FLAIR magnetic resonance.
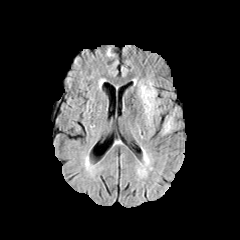
T1-weighted MRI.
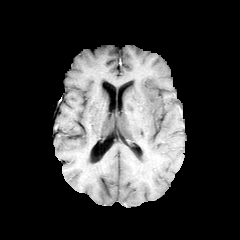
Post-contrast T1-weighted MR image.
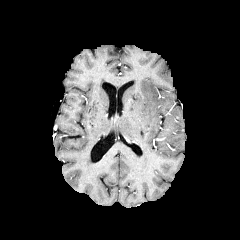
T2-weighted MR image.
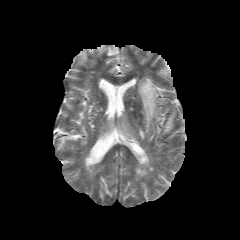
Brain
2 edema regions appear at x1=139 y1=80 x2=156 y2=123, x1=164 y1=116 x2=172 y2=132.